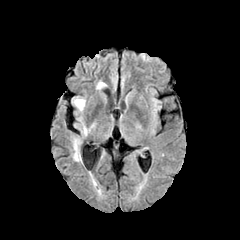
FLAIR MR image.
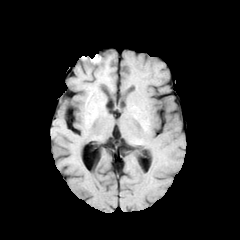
T1-weighted MR image.
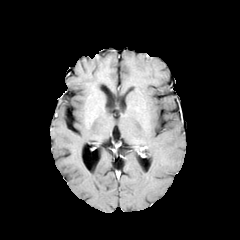
Post-contrast T1-weighted MRI of the same slice.
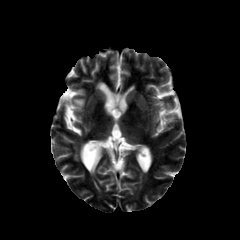
T2-weighted MR.
4 edema regions appear at l=79, t=119, r=89, b=135; l=71, t=96, r=85, b=112; l=71, t=136, r=81, b=161; l=96, t=81, r=106, b=91.